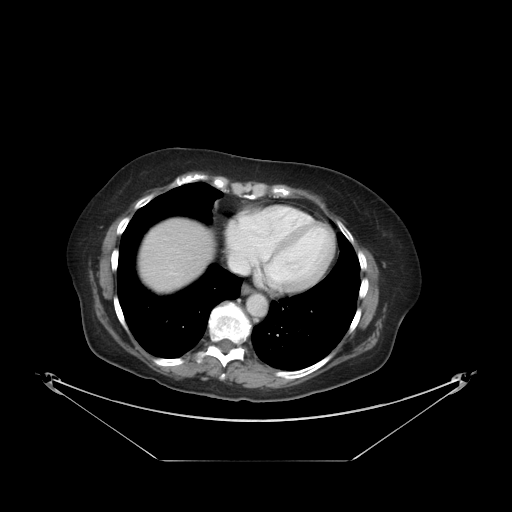 Computed tomography
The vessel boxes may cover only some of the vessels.
Hepatic vessel = x1=229, y1=256, x2=249, y2=273.